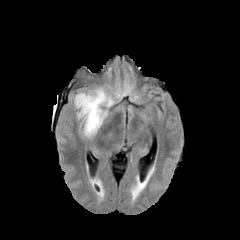
FLAIR MRI.
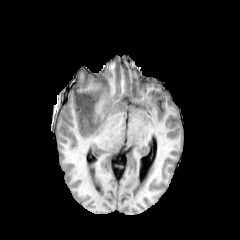
T1-weighted MR.
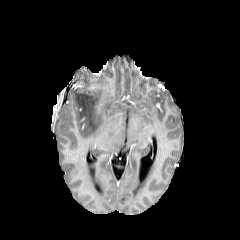
Same slice, post-contrast T1-weighted MR image.
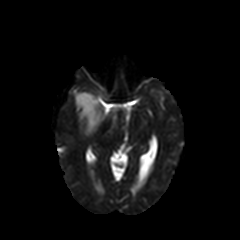
T2-weighted MR image.
The non-enhancing tumor core is bounded by bbox=[77, 93, 95, 123]. The edema lies within bbox=[73, 87, 114, 137].